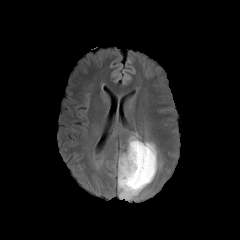
FLAIR MR image.
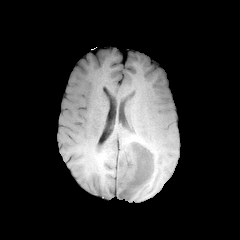
T1-weighted MR of the same slice.
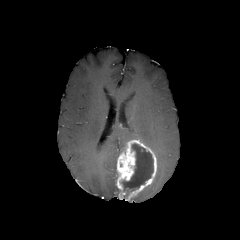
Post-contrast T1-weighted MRI of the same slice.
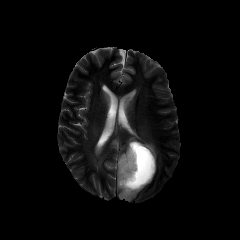
T2-weighted MR image.
Head
enhancing tumor: <box>117,140,156,201</box> | non-enhancing tumor core: <box>123,144,153,190</box> | edema: <box>119,131,159,168</box>